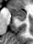
MRI. Medial temporal lobe.
Posterior hippocampus at 16,18,25,21.
Anterior hippocampus at 9,5,25,17.